Slice index 94; CT scan slice; 512x512 px; Pelvis
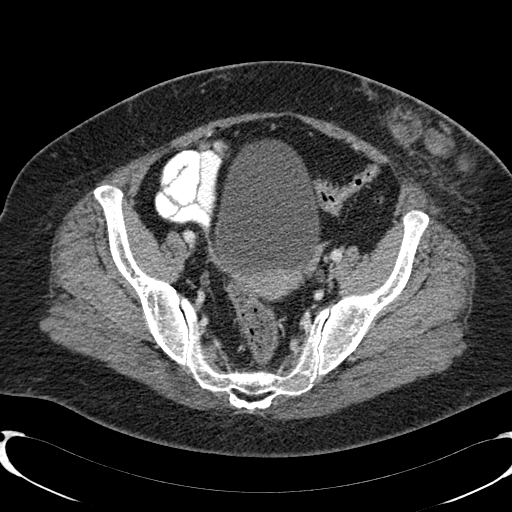
The urinary bladder is located at (214, 140, 319, 274).